Image width 370 mm; CT slice; Abdomen 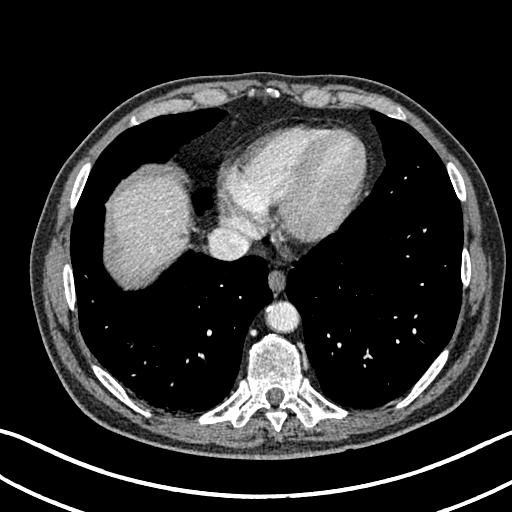 The liver appears at (113,177,187,276).